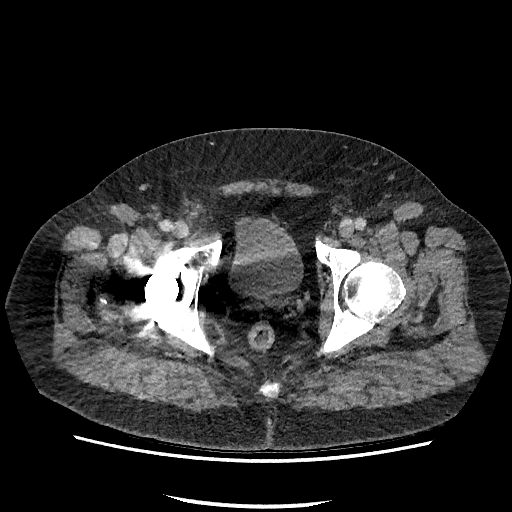
Pelvis. CT image.

The urinary bladder is at 231:216:303:302.